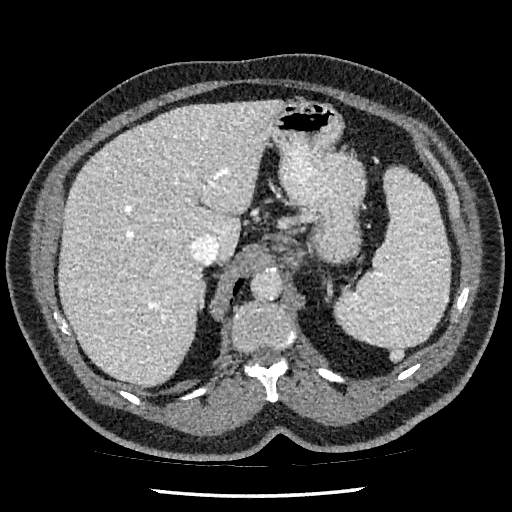

Liver | CT slice

Annotated regions:
* liver: [x1=59, y1=100, x2=281, y2=385]